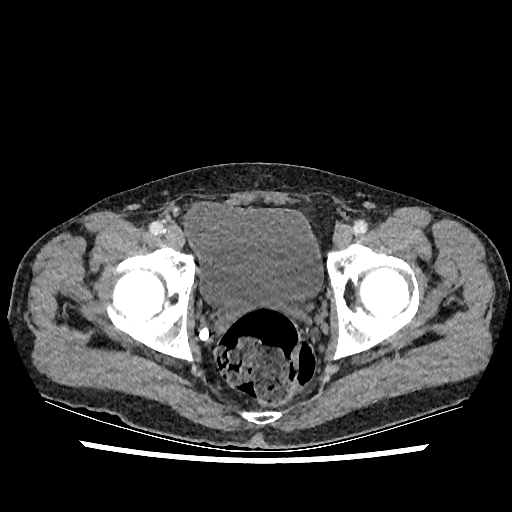 Pelvis; Computed tomography
The urinary bladder lies within (184,202,323,329).